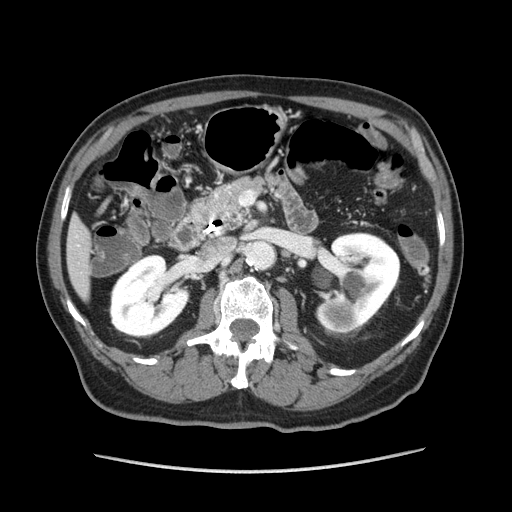 Image size 512x512 | CT
<segmentation>
  <pancreas>region(209, 175, 268, 227)</pancreas>
</segmentation>